Slice index 80 | Image size 240x240 | Field of view 240 mm wide, 1.00 mm slice spacing
FLAIR MR image.
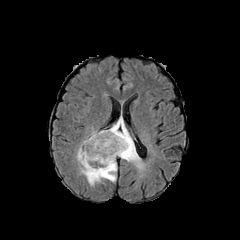
T1-weighted MR image.
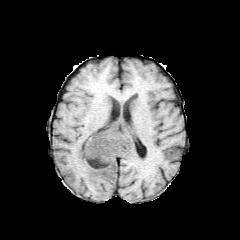
Post-contrast T1-weighted MRI.
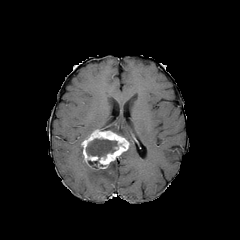
T2-weighted magnetic resonance.
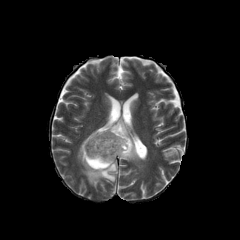
Edema: bounding box <bbox>76, 145, 117, 186</bbox>, <bbox>105, 113, 145, 171</bbox>.
Enhancing tumor: bounding box <bbox>81, 129, 130, 168</bbox>.
Non-enhancing tumor core: bounding box <bbox>88, 160, 98, 168</bbox>, <bbox>86, 139, 116, 156</bbox>.